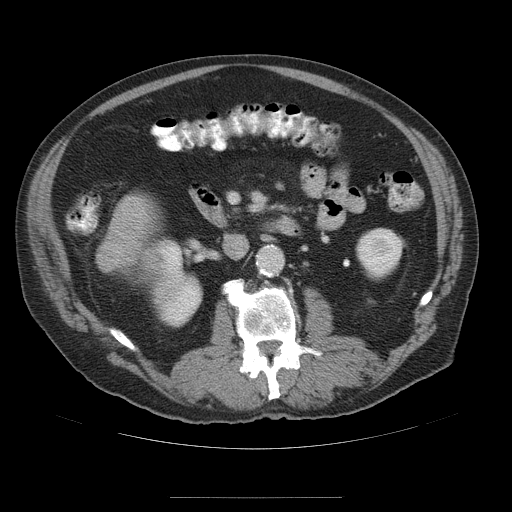 Computed tomography, Liver

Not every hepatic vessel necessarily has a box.
The liver tumor appears at 98:248:117:270.